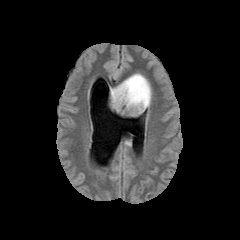
FLAIR MRI.
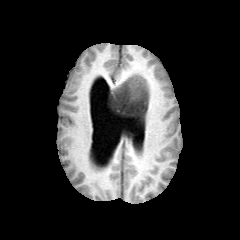
T1-weighted MRI of the same slice.
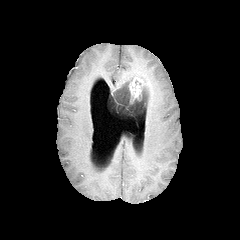
Post-contrast T1-weighted MR of the same slice.
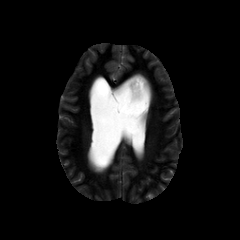
Same slice, T2-weighted MR image.
240x240 px.
Non-enhancing tumor core = <bbox>109, 82, 148, 119</bbox>.
Edema = <bbox>109, 70, 154, 109</bbox>.
Enhancing tumor = <bbox>127, 74, 148, 104</bbox>.